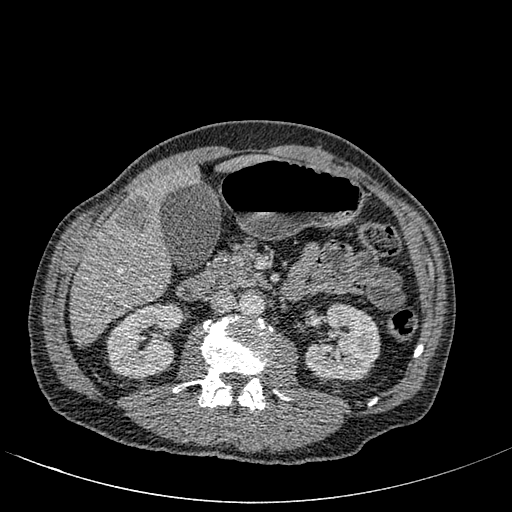 512x512 px. Liver. Computed tomography.

Annotated regions:
• liver: (219,155,273,171), (71,165,199,345)
• liver lesion: (114,196,151,233)
• kidney: (305,303,379,379), (107,304,182,378)